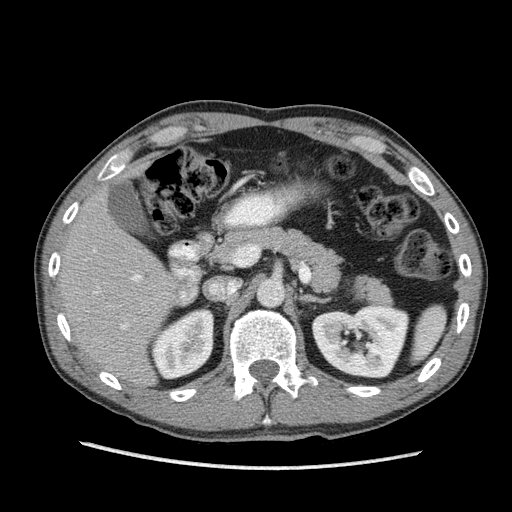
CT image
kidney:
  - 313,306,406,376
  - 154,311,212,377
liver:
  - 55,181,182,388
  - 116,172,124,180